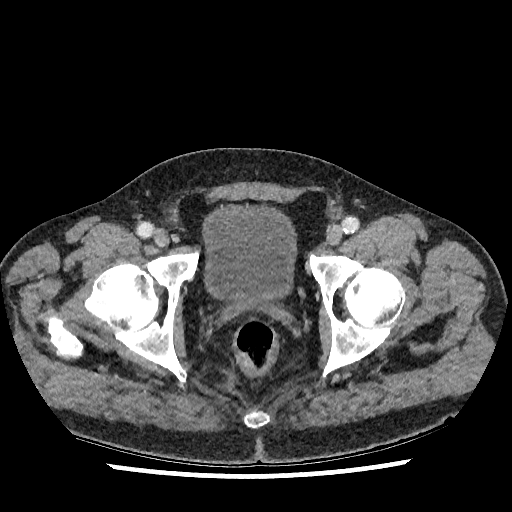

CT image
The urinary bladder is located at box(202, 205, 296, 309).